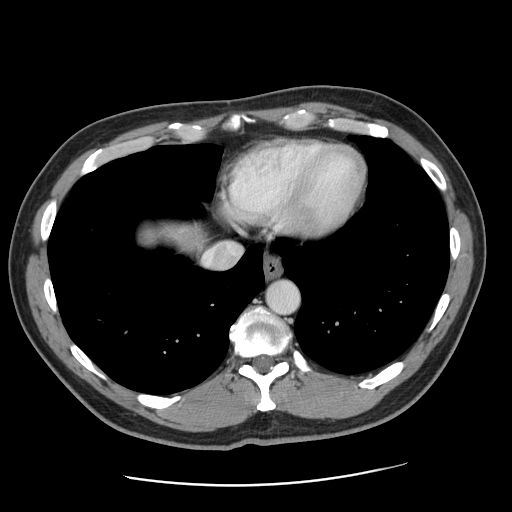 CT image.

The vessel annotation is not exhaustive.
Hepatic vessel: bounding box x1=203 y1=244 x2=241 y2=267.